Slice index 55
FLAIR MR image.
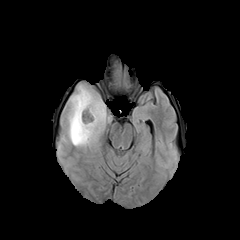
T1-weighted magnetic resonance.
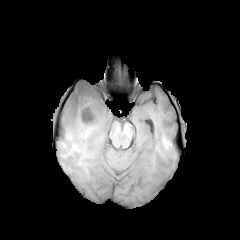
Post-contrast T1-weighted magnetic resonance.
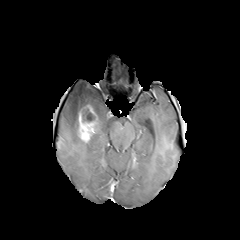
T2-weighted MR image.
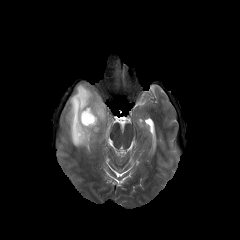
The non-enhancing tumor core is bounded by [79,104,99,123]. The edema appears at [63,84,111,148]. The enhancing tumor appears at [78,113,98,143].